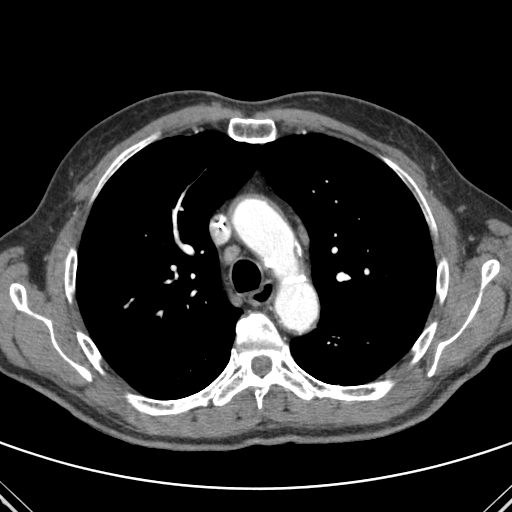

CT scan slice | Chest
Bone: [x1=77, y1=331, x2=103, y2=373], [x1=64, y1=248, x2=76, y2=301], [x1=428, y1=292, x2=482, y2=376], [x1=97, y1=138, x2=148, y2=190], [x1=125, y1=313, x2=393, y2=415], [x1=481, y1=259, x2=499, y2=290], [x1=9, y1=283, x2=91, y2=381], [x1=384, y1=158, x2=436, y2=231], [x1=412, y1=322, x2=436, y2=363], [x1=228, y1=117, x2=275, y2=143], [x1=436, y1=258, x2=448, y2=302].
Lung: [x1=76, y1=131, x2=436, y2=399].